CT image | Field of view 464x464 mm | Slice 91 of 240 | Abdomen 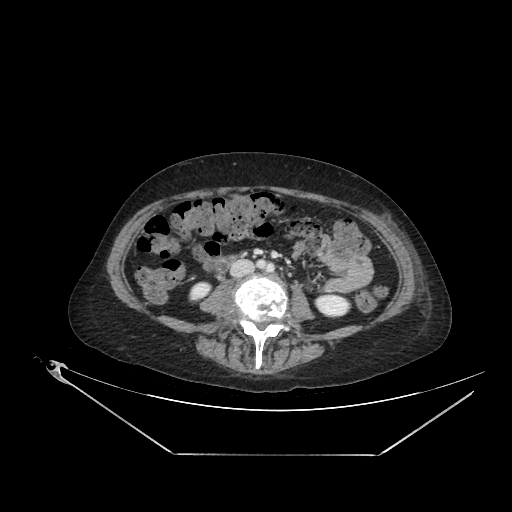
2 kidney regions appear at bbox(191, 284, 209, 298); bbox(317, 295, 347, 315).